Image size 240x240, Head, Field of view 240x240 mm
FLAIR MRI.
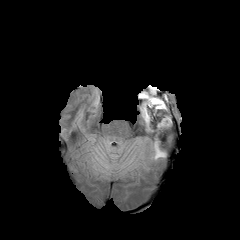
T1-weighted MR.
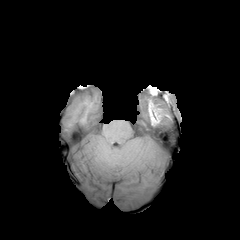
Post-contrast T1-weighted MR image.
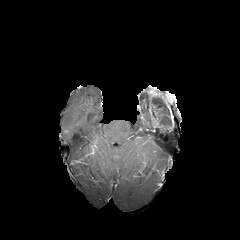
T2-weighted magnetic resonance.
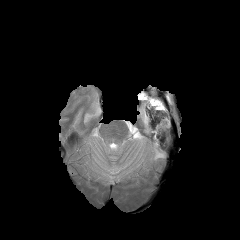
Edema = box(94, 91, 171, 162); box(103, 167, 116, 173).
Non-enhancing tumor core = box(142, 91, 157, 110).